Head, Image width 240 mm, Slice 67/155
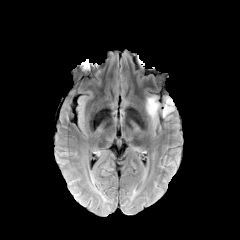
FLAIR MR image.
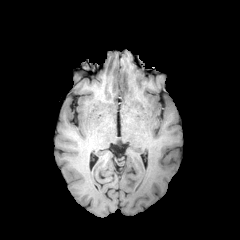
Same slice, T1-weighted magnetic resonance.
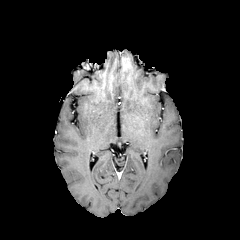
Same slice, post-contrast T1-weighted MR.
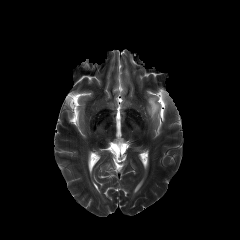
Same slice, T2-weighted MRI.
Annotated regions:
* edema: (146, 95, 174, 123)